CT scan slice, 512x512

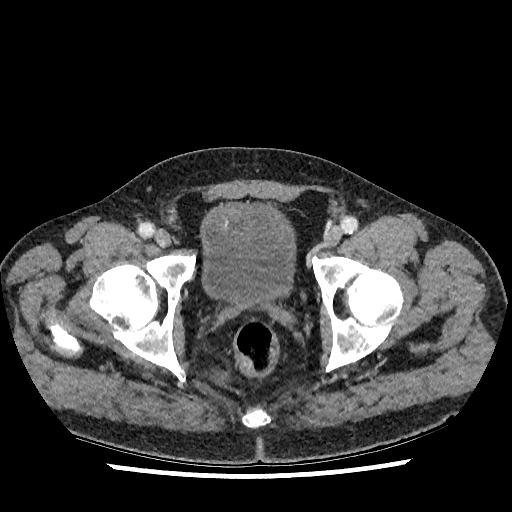
Urinary bladder: bounding box 200 203 295 309.